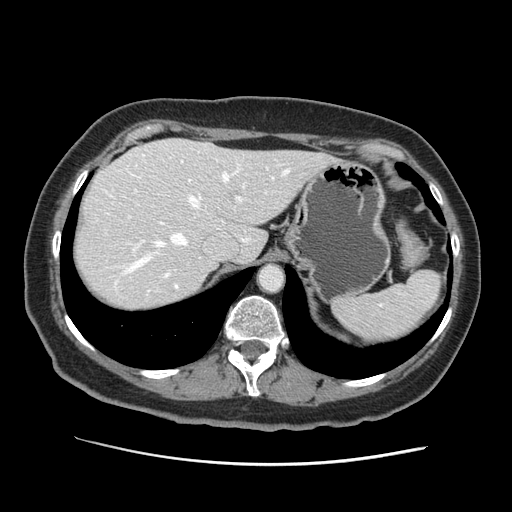 CT scan slice | 512x512
spleen:
  - box=[333, 270, 442, 343]